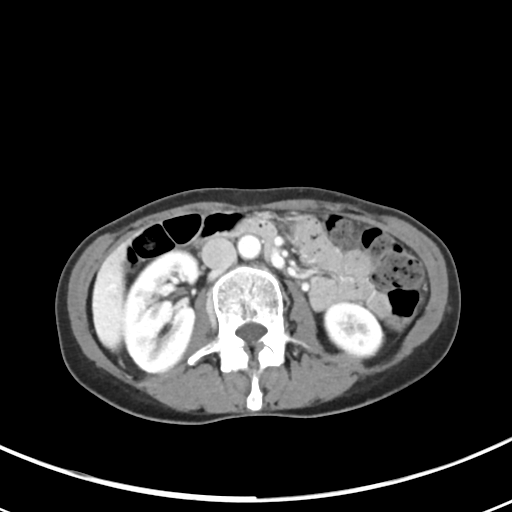
Abdomen | CT slice
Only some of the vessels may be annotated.
<segmentation>
  <liver_tumor><bbox>106, 251, 125, 307</bbox></liver_tumor>
</segmentation>